CT scan slice | Abdomen | Slice index 50
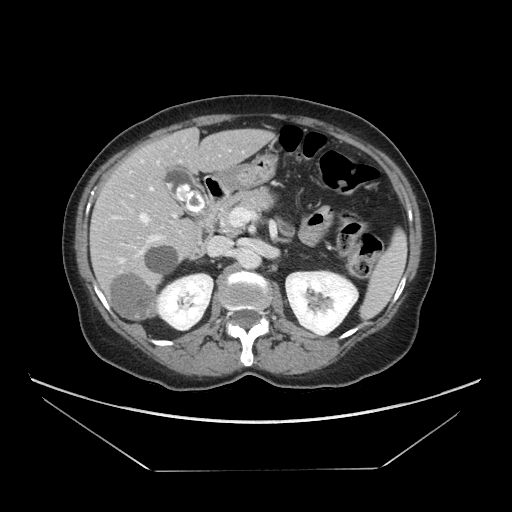

The pancreas appears at 212 187 279 236.